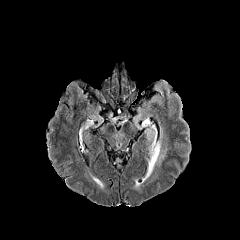
FLAIR magnetic resonance.
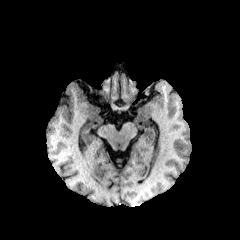
T1-weighted MR image.
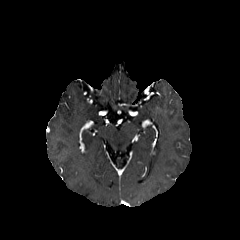
Post-contrast T1-weighted MR image of the same slice.
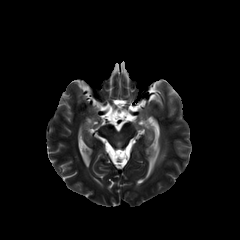
T2-weighted MRI of the same slice.
2 edema regions are located at <box>144,141,162,179</box>, <box>145,127,155,140</box>.